240x240 px
FLAIR MRI.
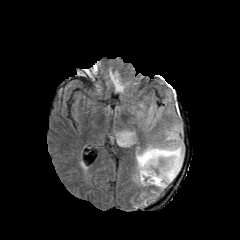
T1-weighted MR image.
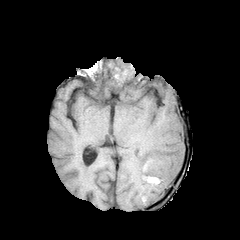
Post-contrast T1-weighted MR.
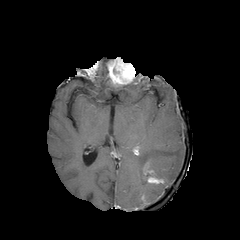
T2-weighted MR image.
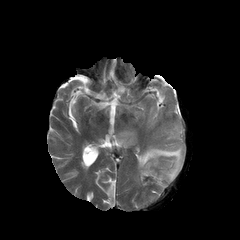
enhancing tumor: <bbox>108, 62, 134, 85</bbox>, <bbox>148, 177, 163, 183</bbox> | non-enhancing tumor core: <bbox>108, 60, 132, 82</bbox>, <bbox>146, 170, 164, 182</bbox> | edema: <bbox>136, 122, 184, 191</bbox>, <bbox>114, 83, 129, 93</bbox>